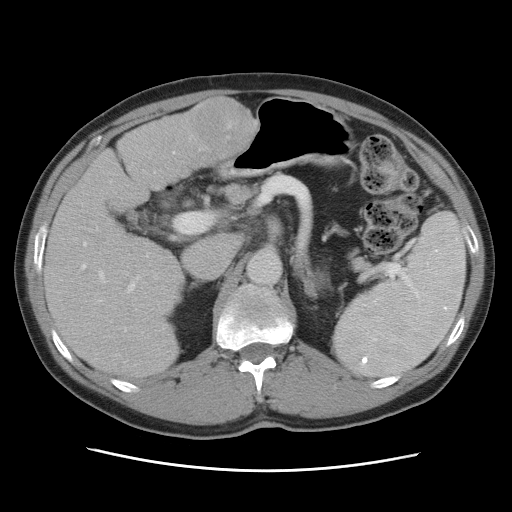 CT image; 512x512

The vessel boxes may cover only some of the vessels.
Segmented structures:
- hepatic vessel: 81:264:85:269, 127:283:134:292, 99:271:104:282, 96:227:97:231, 124:328:125:331, 95:300:101:303, 162:327:163:329, 115:354:118:355, 83:243:86:246, 189:136:192:138, 136:276:139:279, 199:148:200:150
- liver tumor: 194:100:252:154